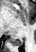
MR; Image size 36x52

posterior_hippocampus:
  - {"x1": 14, "y1": 40, "x2": 22, "y2": 45}